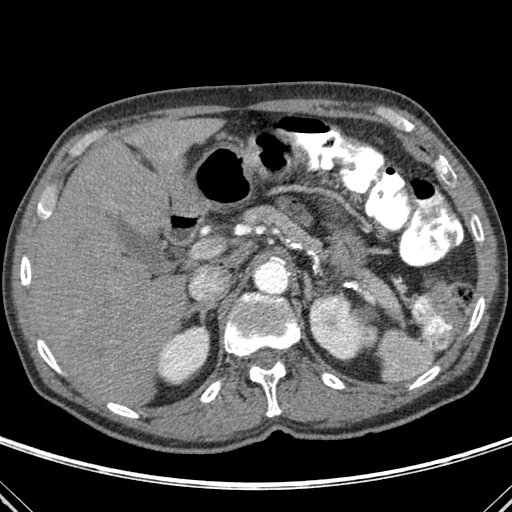

512x512. CT scan slice. liver:
  - bbox=[33, 118, 225, 405]
bone:
  - bbox=[20, 256, 31, 285]
  - bbox=[322, 373, 344, 388]
  - bbox=[409, 366, 439, 389]
  - bbox=[249, 361, 285, 416]
  - bbox=[37, 201, 50, 218]
  - bbox=[224, 289, 300, 357]
  - bbox=[470, 215, 483, 241]
  - bbox=[200, 381, 221, 402]
  - bbox=[107, 403, 138, 417]
  - bbox=[37, 339, 60, 372]
  - bbox=[469, 297, 484, 332]
  - bbox=[440, 156, 456, 186]
kidney:
  - bbox=[159, 328, 207, 382]
  - bbox=[311, 297, 366, 358]